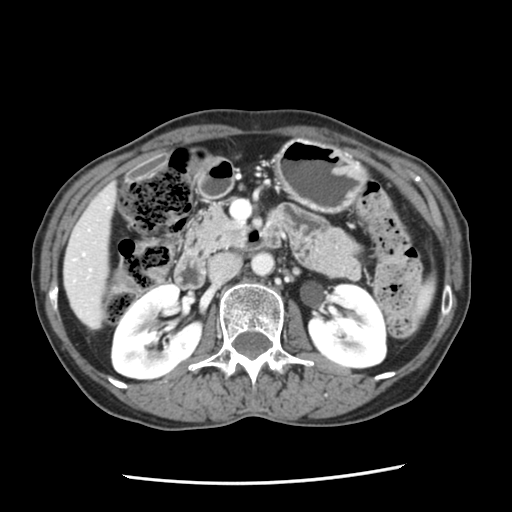
Image size 512x512 | CT slice
Pancreas = x1=196, y1=202, x2=251, y2=253.